CT scan slice, Image width 470 mm, 512x512 px, Slice 66 of 104
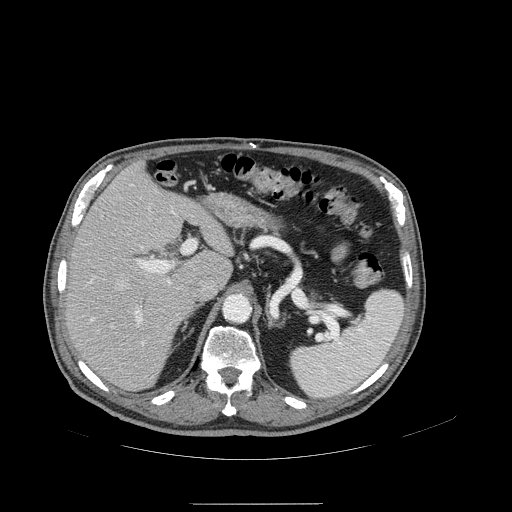
Segmented structures:
• pancreas: <box>306,281,325,303</box>